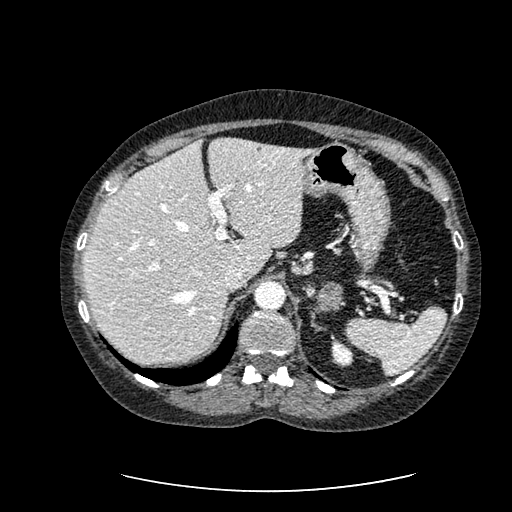

CT slice | Image size 512x512
Annotated regions:
* kidney: rect(332, 342, 351, 364)
* liver: rect(83, 138, 322, 363)